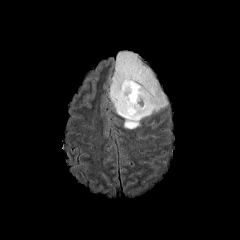
FLAIR MR.
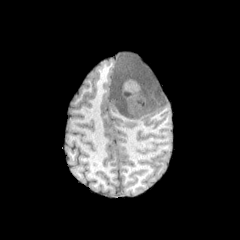
T1-weighted MRI of the same slice.
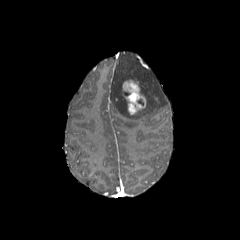
Same slice, post-contrast T1-weighted magnetic resonance.
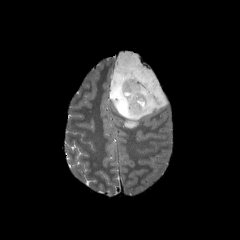
T2-weighted MR.
Brain
The edema is located at box=[110, 52, 168, 129]. The enhancing tumor lies within box=[120, 78, 146, 115].